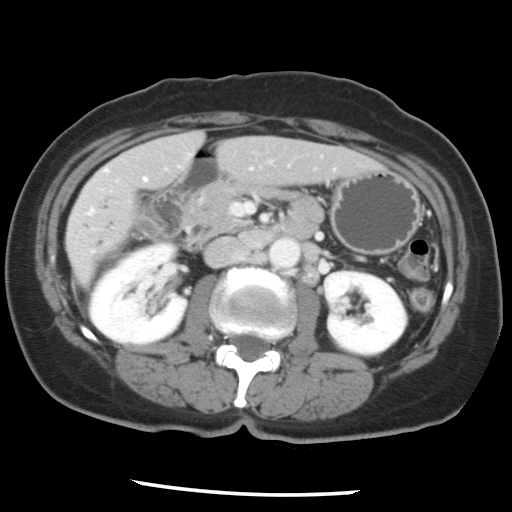

Computed tomography

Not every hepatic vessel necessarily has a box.
Findings:
* hepatic vessel: bbox=[143, 177, 146, 179]; bbox=[104, 169, 107, 170]